Brain
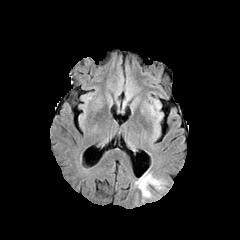
FLAIR MR image.
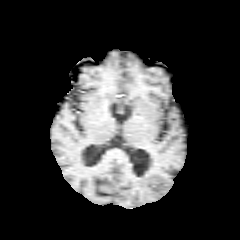
T1-weighted MRI.
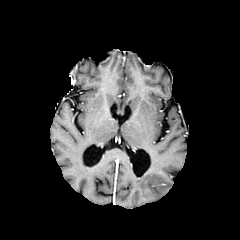
Same slice, post-contrast T1-weighted magnetic resonance.
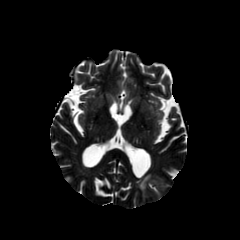
T2-weighted magnetic resonance of the same slice.
edema:
  - [x1=137, y1=170, x2=166, y2=197]